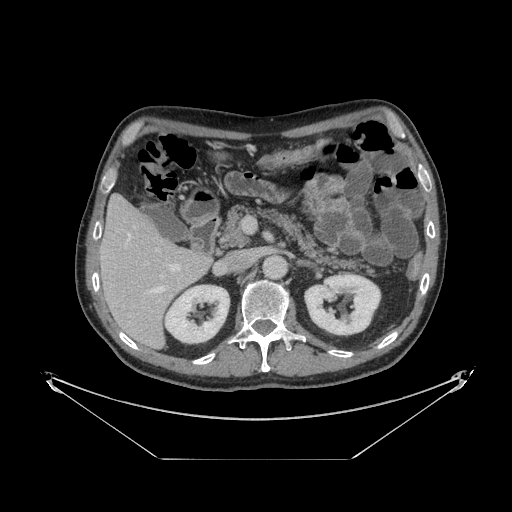 Computed tomography. pancreas: bbox(222, 204, 371, 274)